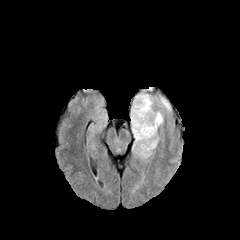
FLAIR MR.
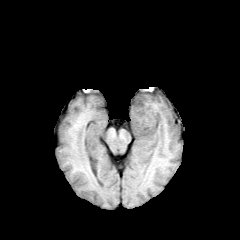
Same slice, T1-weighted MRI.
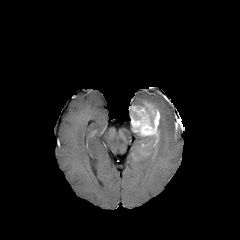
Post-contrast T1-weighted MR of the same slice.
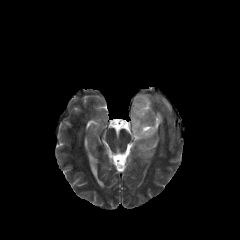
T2-weighted magnetic resonance of the same slice.
- non-enhancing tumor core: [139, 147, 151, 156], [135, 100, 151, 113]
- enhancing tumor: [130, 103, 159, 136]
- edema: [132, 133, 160, 161], [132, 89, 171, 130]